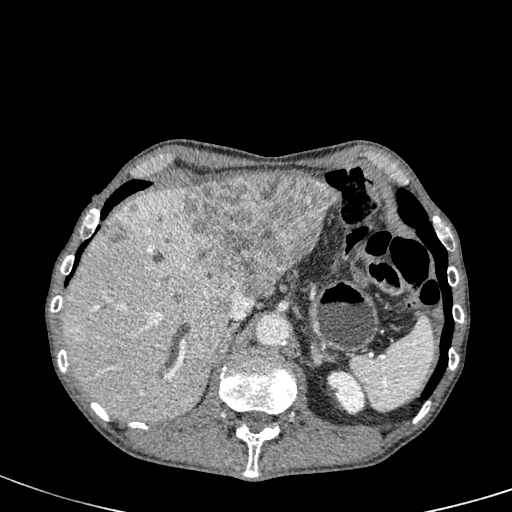

CT
{"focal_liver_lesion": ["left=102, top=223, right=128, bottom=242", "left=128, top=203, right=137, bottom=212", "left=184, top=175, right=337, bottom=295", "left=173, top=293, right=183, bottom=302"], "kidney": ["left=329, top=373, right=362, bottom=411"], "liver": ["left=63, top=187, right=243, bottom=421", "left=289, top=174, right=315, bottom=178", "left=255, top=279, right=278, bottom=297"]}